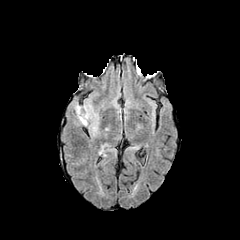
FLAIR MR.
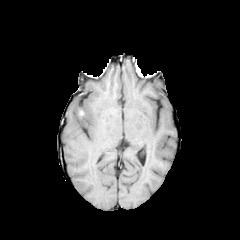
T1-weighted MR of the same slice.
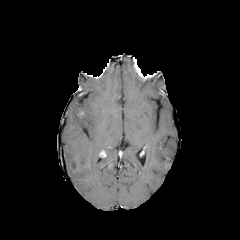
Post-contrast T1-weighted MR image.
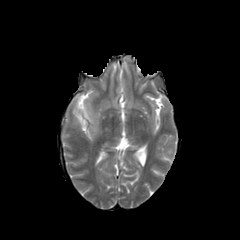
T2-weighted MR of the same slice.
Annotated regions:
- edema: x1=75 y1=104 x2=90 y2=125